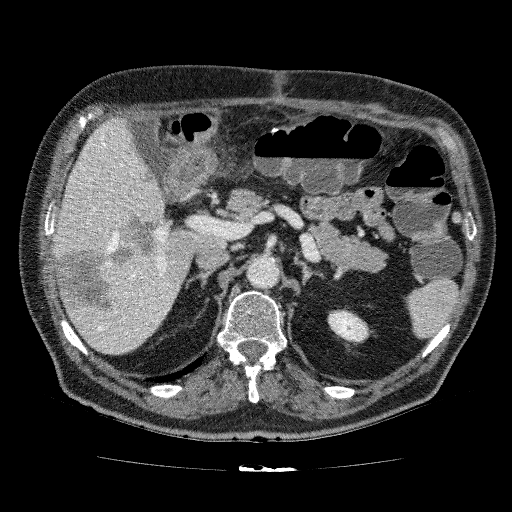

Computed tomography.
Liver: bounding box (left=104, top=260, right=113, bottom=268), (left=51, top=116, right=227, bottom=354).
Kidney: bounding box (left=328, top=310, right=368, bottom=341).
Liver lesion: bounding box (left=139, top=169, right=156, bottom=184), (left=52, top=212, right=157, bottom=323).